CT | 512x512
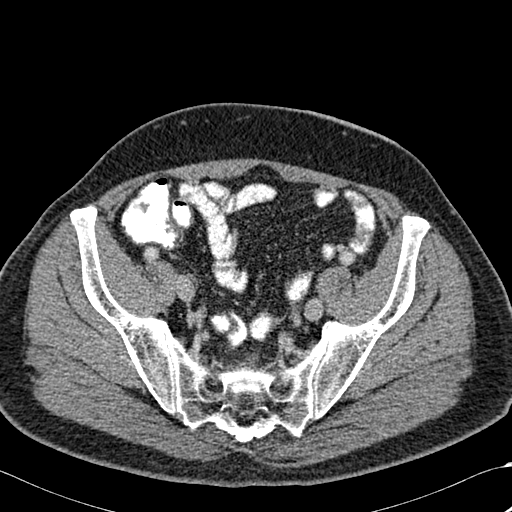

The bone is located at box=[70, 206, 429, 441].